Head
FLAIR magnetic resonance.
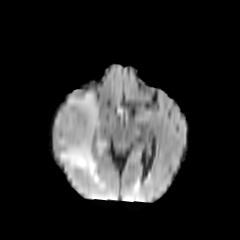
T1-weighted MR image.
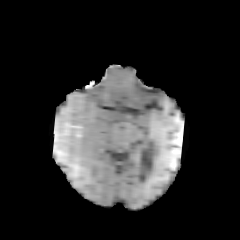
Post-contrast T1-weighted magnetic resonance.
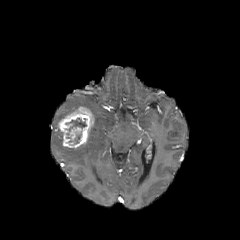
T2-weighted MR.
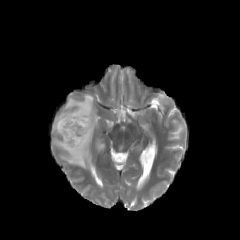
Edema: bounding box {"x1": 53, "y1": 92, "x2": 99, "y2": 181}.
Enhancing tumor: bounding box {"x1": 57, "y1": 106, "x2": 94, "y2": 148}.
Non-enhancing tumor core: bounding box {"x1": 69, "y1": 131, "x2": 81, "y2": 142}, {"x1": 65, "y1": 117, "x2": 86, "y2": 132}.